FLAIR MR image.
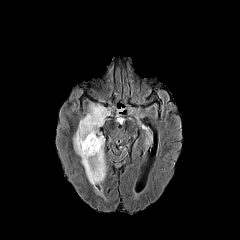
T1-weighted MRI.
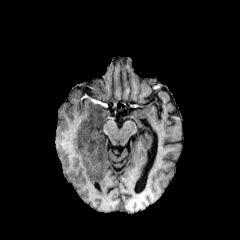
Post-contrast T1-weighted MR image.
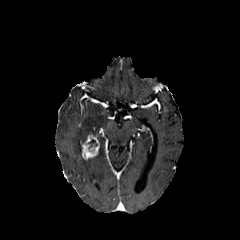
T2-weighted magnetic resonance.
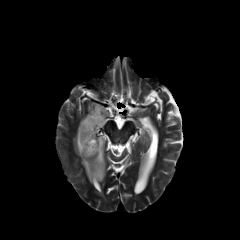
Head.
Edema: bounding box l=73, t=103, r=109, b=187.
Enhancing tumor: bounding box l=81, t=135, r=99, b=159.
Non-enhancing tumor core: bounding box l=86, t=139, r=97, b=148.